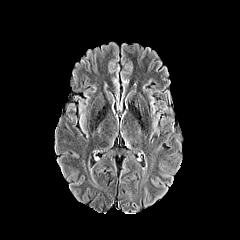
FLAIR MR.
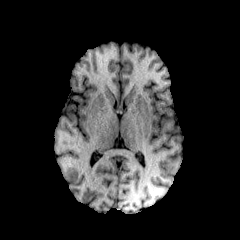
Same slice, T1-weighted MR.
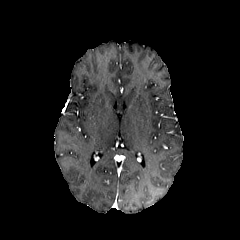
Same slice, post-contrast T1-weighted MRI.
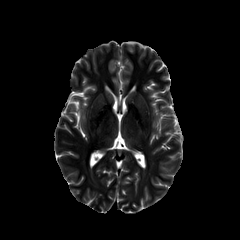
T2-weighted magnetic resonance.
240x240
* edema: region(153, 118, 159, 132)